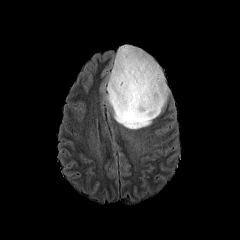
FLAIR MR image.
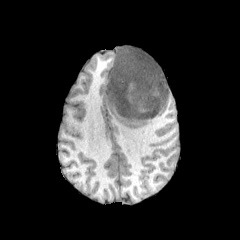
T1-weighted MR of the same slice.
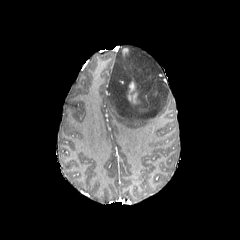
Same slice, post-contrast T1-weighted MR.
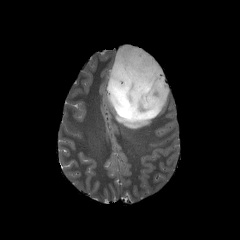
T2-weighted MR of the same slice.
Edema = bbox=[107, 44, 170, 129].
Enhancing tumor = bbox=[127, 78, 139, 101].